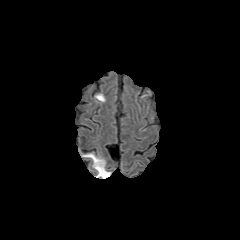
FLAIR MR image.
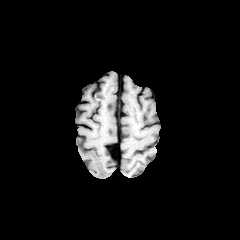
T1-weighted MR image.
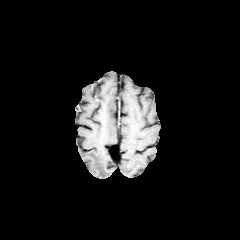
Same slice, post-contrast T1-weighted MR image.
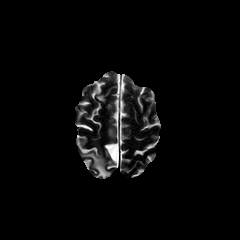
T2-weighted magnetic resonance of the same slice.
240x240
- edema: <box>84,152,109,177</box>